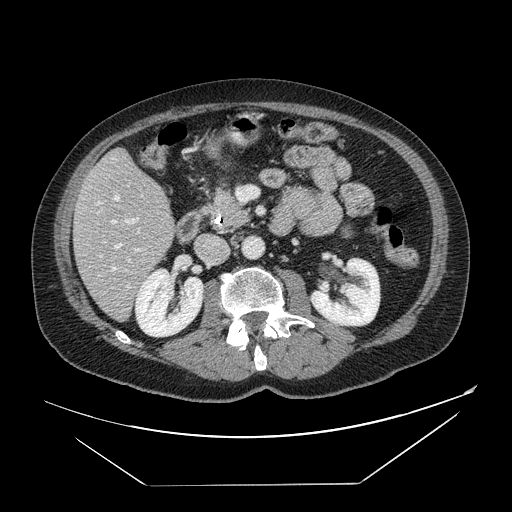
Abdomen | 512x512 px | Computed tomography

• pancreas: bbox(201, 187, 250, 233)
• pancreatic tumor: bbox(221, 200, 239, 215)